Slice 73 of 120 | CT
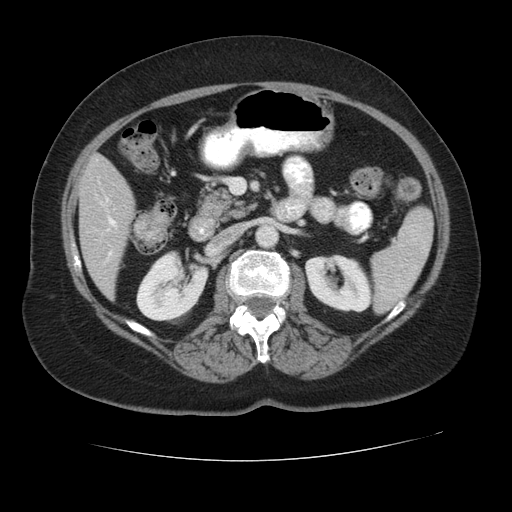 The pancreas is located at x1=197, y1=189, x2=253, y2=223.